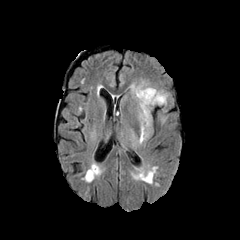
FLAIR magnetic resonance.
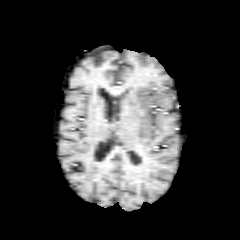
T1-weighted MR image.
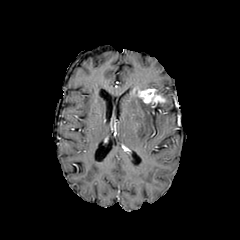
Same slice, post-contrast T1-weighted MRI.
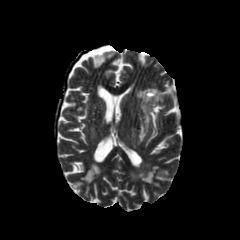
T2-weighted MR.
The enhancing tumor appears at 140,89,163,102. The edema lies within 129,84,168,143.